Magnetic resonance | Hippocampus 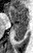 The posterior hippocampus is located at left=13, top=23, right=28, bottom=41. The anterior hippocampus is at left=9, top=5, right=28, bottom=22.